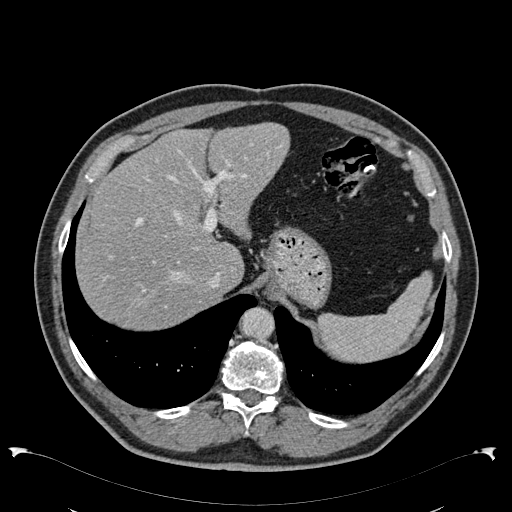 Computed tomography
liver:
  - l=209, t=123, r=289, b=238
  - l=76, t=129, r=243, b=328